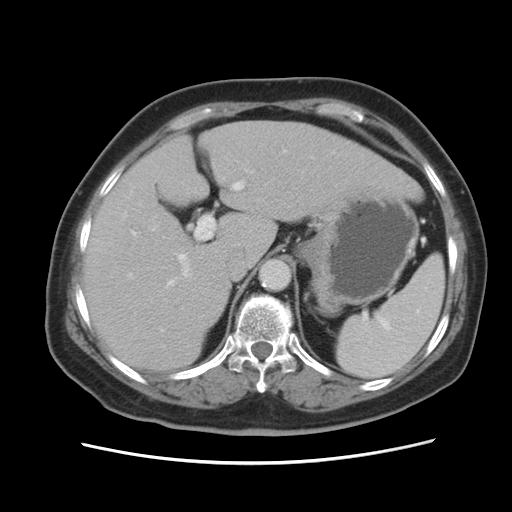 CT | Abdomen
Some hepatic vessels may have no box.
10 hepatic vessel regions appear at [x1=182, y1=307, x2=183, y2=308], [x1=132, y1=231, x2=136, y2=235], [x1=128, y1=273, x2=132, y2=277], [x1=123, y1=212, x2=127, y2=218], [x1=178, y1=254, x2=191, y2=276], [x1=150, y1=226, x2=156, y2=230], [x1=232, y1=180, x2=244, y2=189], [x1=195, y1=215, x2=215, y2=239], [x1=283, y1=150, x2=286, y2=152], [x1=167, y1=279, x2=176, y2=285].